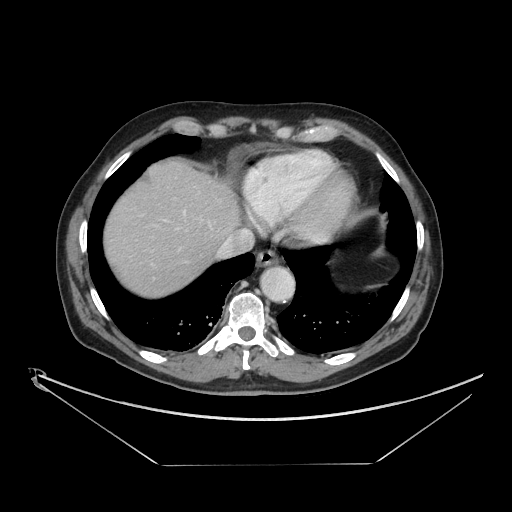 Computed tomography | Liver
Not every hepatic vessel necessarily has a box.
<segmentation>
  <hepatic_vessel>x1=183 y1=210 x2=185 y2=213</hepatic_vessel>
</segmentation>